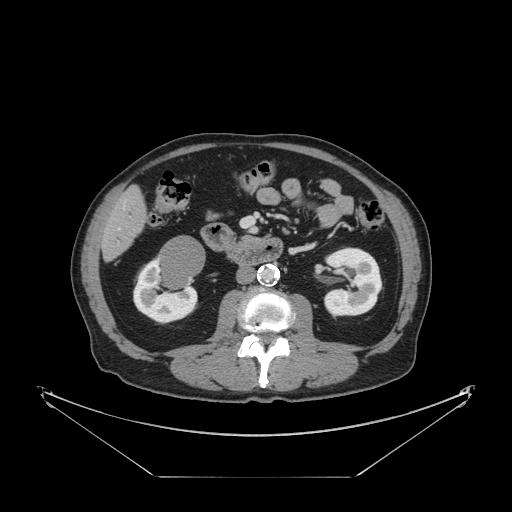
CT
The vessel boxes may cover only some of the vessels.
hepatic vessel: x1=118, y1=228, x2=119, y2=229